FLAIR MR image.
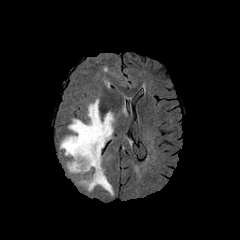
T1-weighted MR.
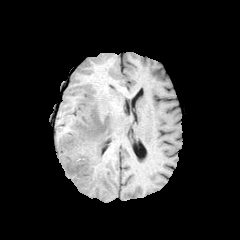
Post-contrast T1-weighted MR image.
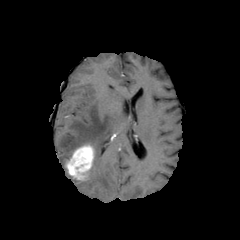
T2-weighted MRI.
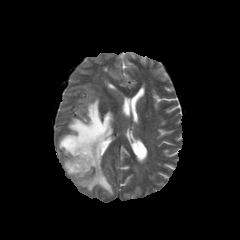
240x240
<segmentation>
  <edema>region(59, 99, 113, 194)</edema>
  <enhancing_tumor>region(65, 145, 95, 181)</enhancing_tumor>
</segmentation>